Brain. Slice index 87. 240x240 px.
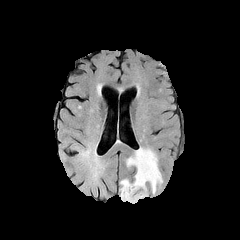
FLAIR MR.
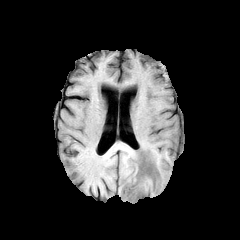
T1-weighted magnetic resonance.
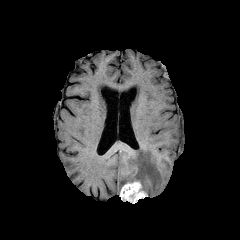
Post-contrast T1-weighted MR.
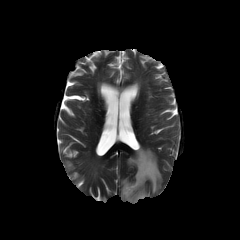
Same slice, T2-weighted MR.
Findings:
- enhancing tumor: bbox(120, 180, 147, 203)
- edema: bbox(126, 147, 162, 194)